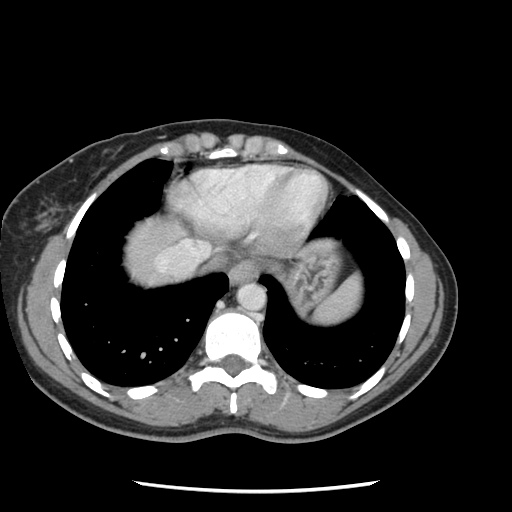
512x512 px; CT

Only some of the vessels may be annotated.
Hepatic vessel: 201,244,206,251; 158,256,163,268.